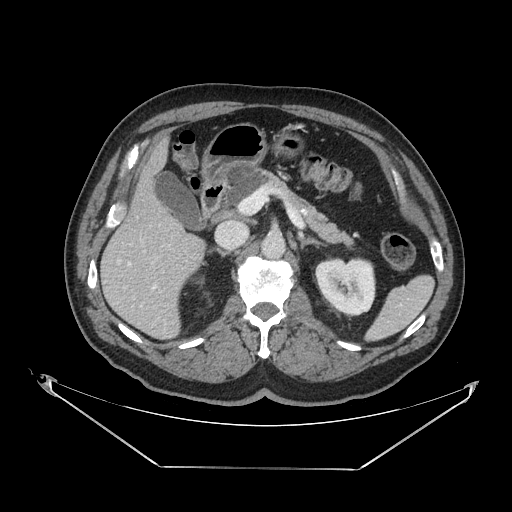

512x512. CT scan slice.

<segmentation>
  <pancreatic_tumor>bbox(229, 168, 263, 201)</pancreatic_tumor>
  <pancreas>bbox(221, 161, 356, 247)</pancreas>
</segmentation>